Medial temporal lobe | Image width 36 mm | MR | 36x47

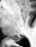
The posterior hippocampus lies within x1=12 y1=37 x2=19 y2=41.